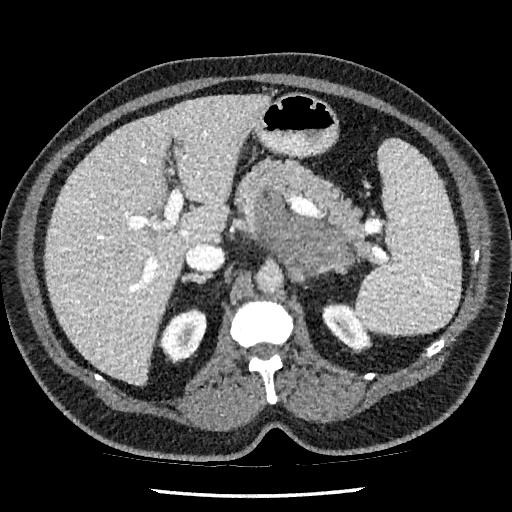 Computed tomography
Annotated regions:
• hepatic lesion: {"x1": 174, "y1": 139, "x2": 183, "y2": 147}
• kidney: {"x1": 323, "y1": 306, "x2": 368, "y2": 348}, {"x1": 162, "y1": 311, "x2": 205, "y2": 359}
• liver: {"x1": 45, "y1": 95, "x2": 268, "y2": 384}